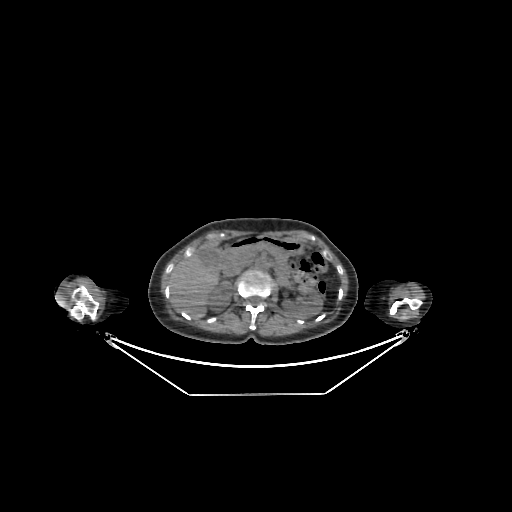
CT image

3 liver regions are located at (201,242,218,250), (227,246,248,272), (168,250,220,319). 2 kidney regions are located at (282,284,323,320), (207,280,232,311).